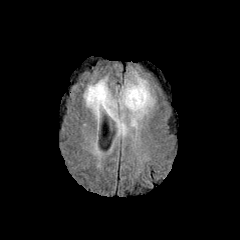
FLAIR MR image.
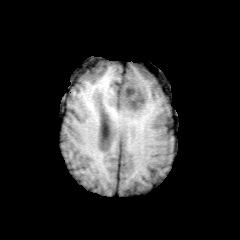
T1-weighted MR image of the same slice.
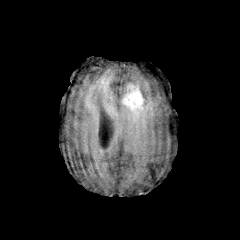
Post-contrast T1-weighted MRI.
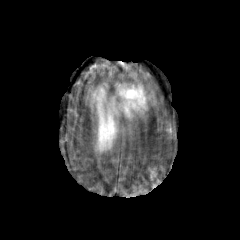
T2-weighted MR image.
The edema lies within 84 72 154 135. The enhancing tumor lies within 121 84 144 113.